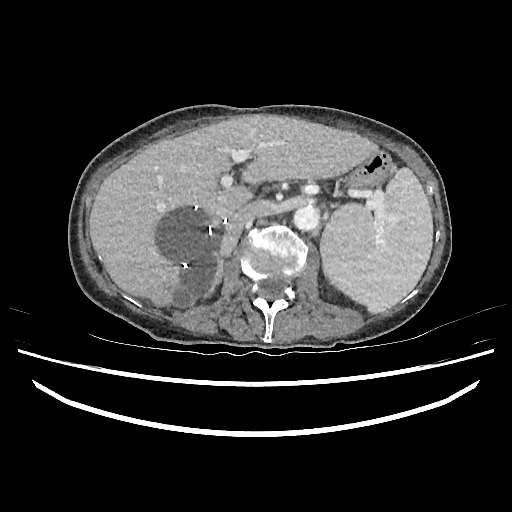

CT slice
{"focal_liver_lesion": ["<box>157,208,222,305</box>"], "liver": ["<box>208,253,219,290</box>", "<box>90,116,374,305</box>"]}